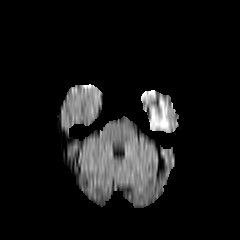
FLAIR MR.
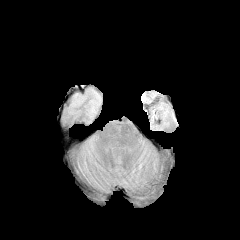
T1-weighted magnetic resonance.
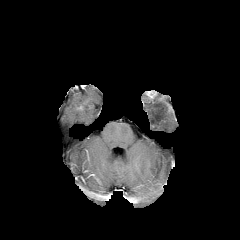
Post-contrast T1-weighted MR image of the same slice.
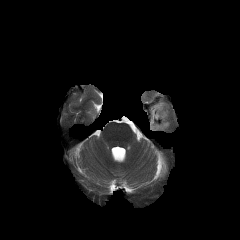
Same slice, T2-weighted magnetic resonance.
Head
Edema: x1=150, y1=102, x2=169, y2=130.